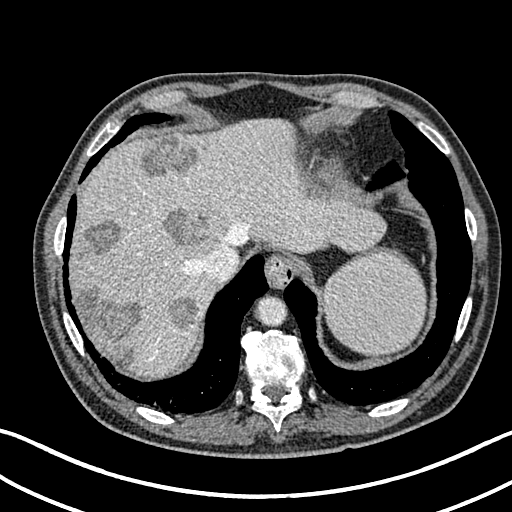
CT scan slice.

The liver is bounded by left=71, top=120, right=386, bottom=376. 6 hepatic lesion regions are located at left=142, top=138, right=197, bottom=175; left=85, top=220, right=120, bottom=254; left=116, top=348, right=133, bottom=368; left=169, top=298, right=197, bottom=330; left=162, top=208, right=209, bottom=247; left=76, top=285, right=142, bottom=338.